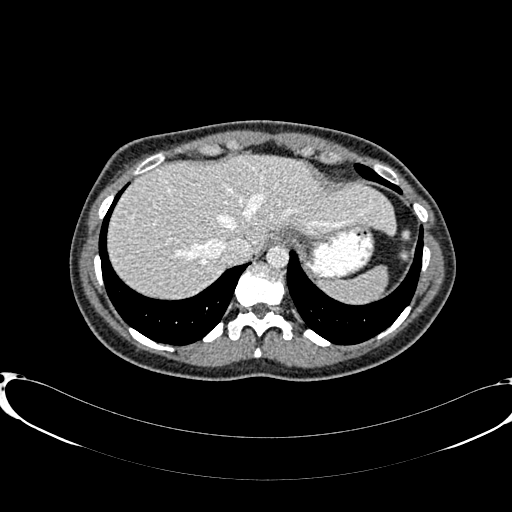 Liver. CT scan slice. 512x512 px.
<segmentation>
  <liver>l=108, t=154, r=395, b=297</liver>
</segmentation>